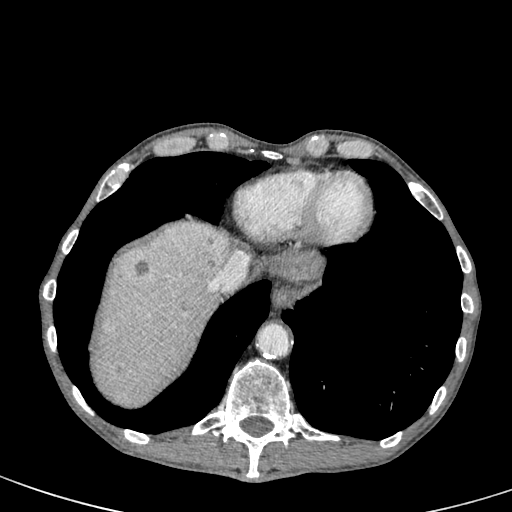

CT image, Liver

Hepatic lesion: <bbox>270, 252, 323, 280</bbox>, <bbox>135, 261, 148, 275</bbox>, <bbox>223, 247, 231, 258</bbox>.
Liver: <bbox>93, 222, 231, 407</bbox>, <bbox>270, 263, 303, 280</bbox>.